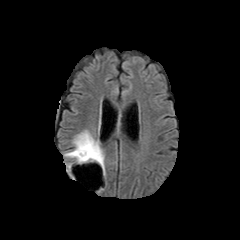
FLAIR magnetic resonance.
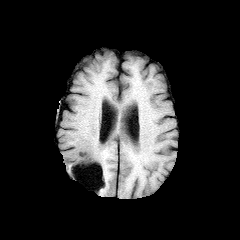
T1-weighted MR of the same slice.
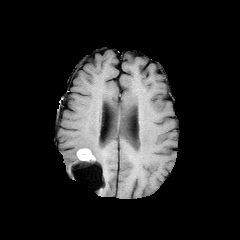
Post-contrast T1-weighted MR of the same slice.
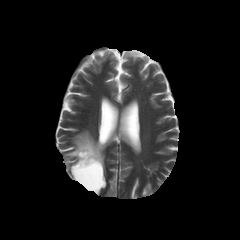
T2-weighted MR of the same slice.
Brain
non-enhancing_tumor_core:
  - x1=74 y1=150 x2=103 y2=179
edema:
  - x1=64 y1=130 x2=105 y2=175
enhancing_tumor:
  - x1=77 y1=148 x2=96 y2=160